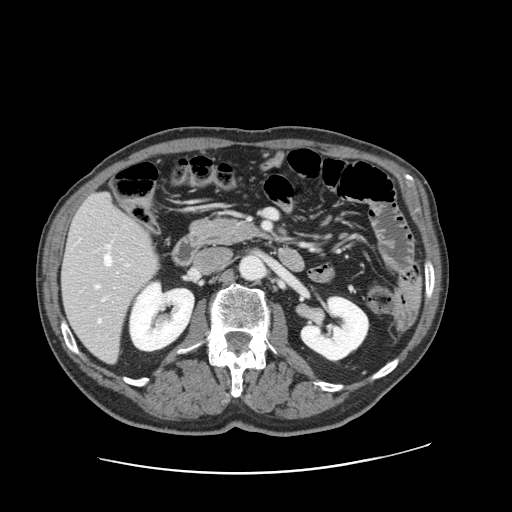 CT

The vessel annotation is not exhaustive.
Annotated regions:
* hepatic vessel: <bbox>105, 245, 111, 249</bbox>, <bbox>102, 298, 105, 301</bbox>, <bbox>95, 285, 99, 288</bbox>, <bbox>98, 319, 100, 322</bbox>, <bbox>104, 254, 111, 265</bbox>